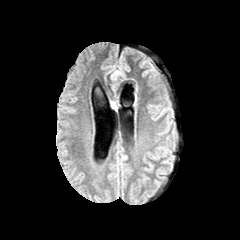
FLAIR MR.
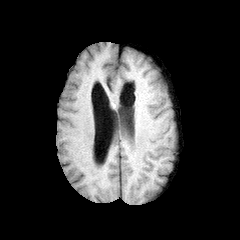
T1-weighted MR.
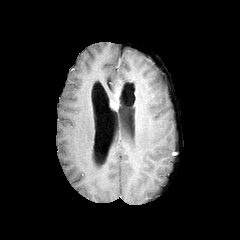
Post-contrast T1-weighted magnetic resonance.
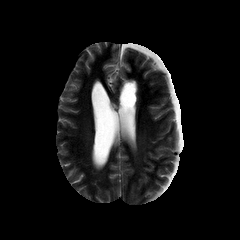
T2-weighted MR of the same slice.
Image size 240x240
Edema: region(110, 70, 118, 80).